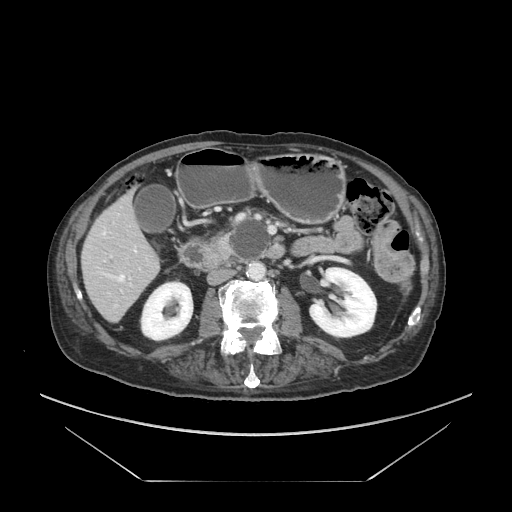

CT scan slice. Abdomen.
{
  "pancreas": [
    "(210, 237, 233, 259)"
  ]
}